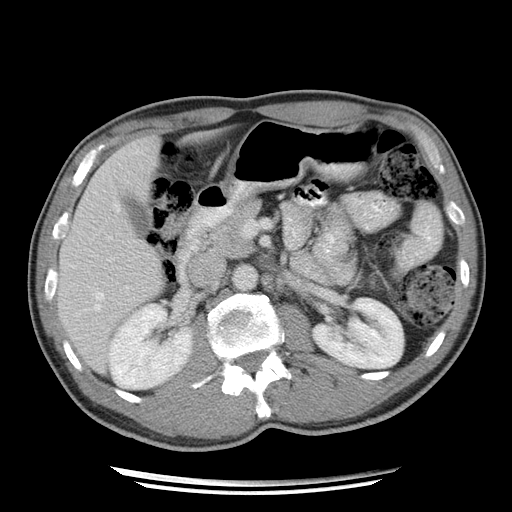 CT; 512x512

Pancreas — (left=209, top=200, right=260, bottom=257).